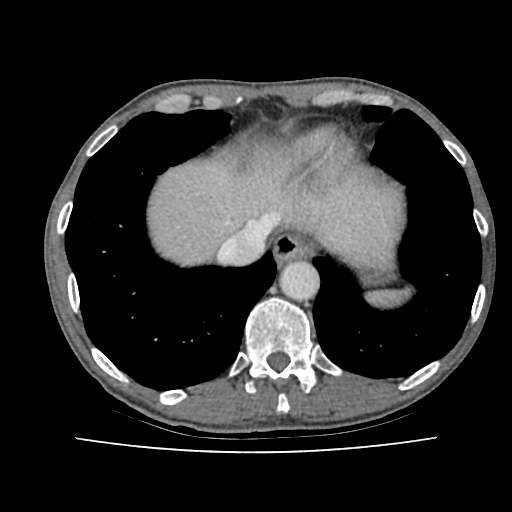 Liver; CT; Image size 512x512
liver:
  - <bbox>148, 135, 401, 265</bbox>